CT slice.
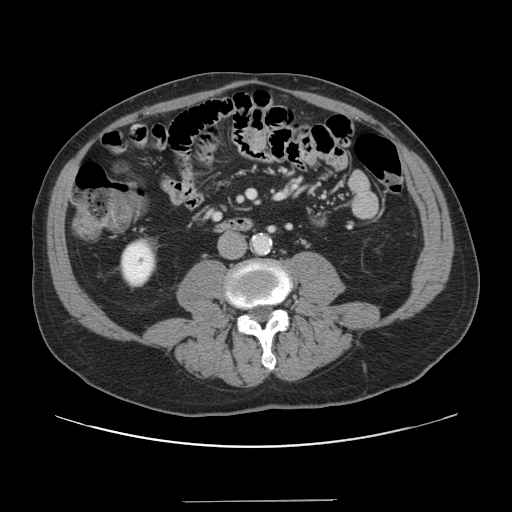

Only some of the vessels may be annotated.
Hepatic vessel at (left=249, top=191, right=252, bottom=196).